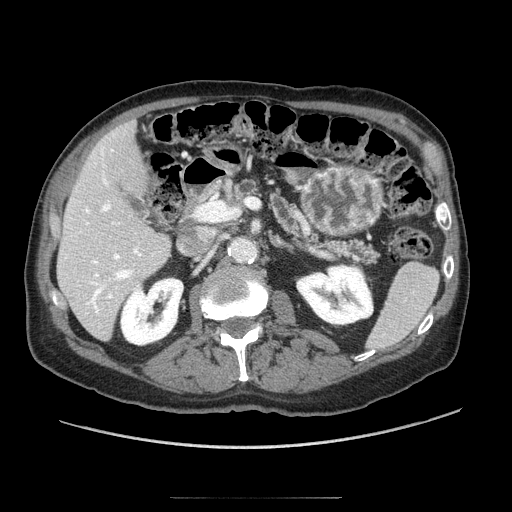
CT image
pancreas:
  - [269,194,377,264]
  - [233,180,257,198]